CT | Slice 105/129 | Image size 512x512

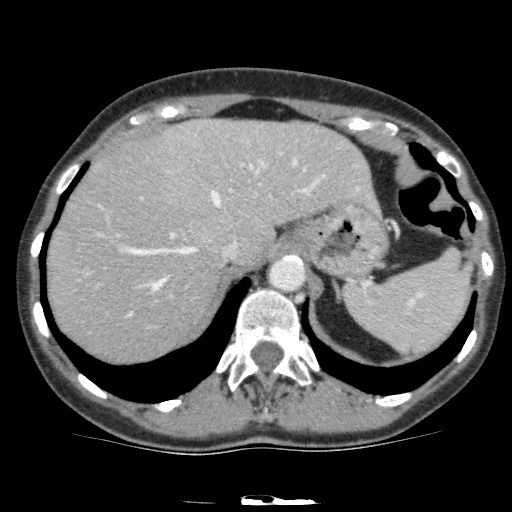
The liver is located at [47, 118, 380, 362]. The liver lesion lies within [194, 234, 211, 247].